CT scan slice; Slice index 451; 512x512 px; Abdomen 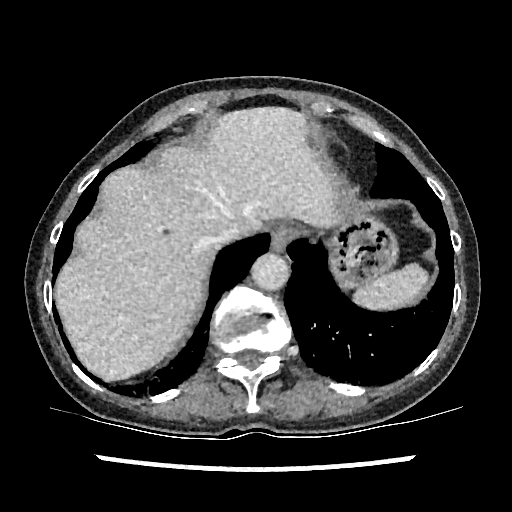

Liver: bounding box region(56, 108, 334, 378).